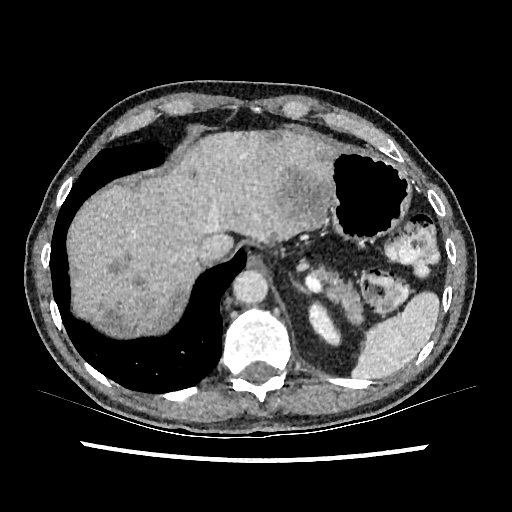 Computed tomography | 512x512 px

Findings:
- kidney: bbox(310, 305, 338, 342)
- liver: bbox(72, 131, 332, 323)
- hepatic lesion: bbox(276, 167, 330, 226); bbox(99, 289, 187, 333); bbox(107, 251, 132, 274); bbox(316, 149, 330, 161); bbox(268, 232, 278, 241); bbox(190, 170, 197, 178); bbox(133, 275, 148, 290); bbox(234, 133, 254, 149); bbox(258, 132, 281, 145)